FLAIR MR.
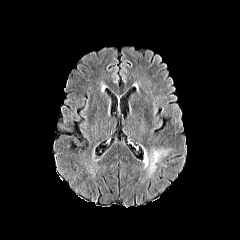
T1-weighted MR.
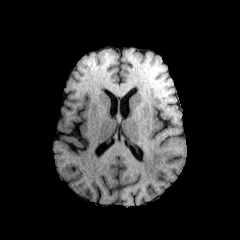
Post-contrast T1-weighted MRI.
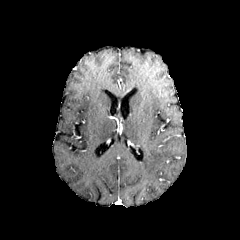
T2-weighted MR image.
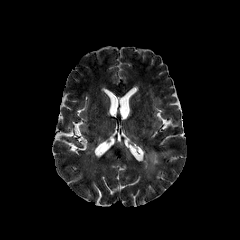
Image size 240x240 | Head
Edema: 144 151 163 174.